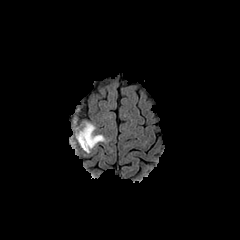
FLAIR magnetic resonance.
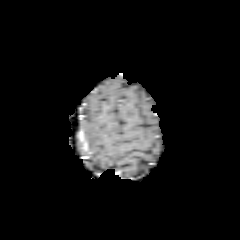
T1-weighted MRI of the same slice.
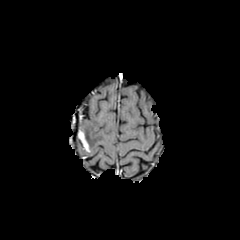
Post-contrast T1-weighted MRI of the same slice.
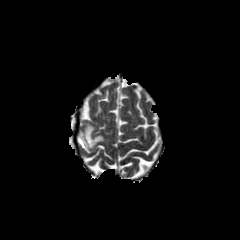
T2-weighted MR image.
Edema: bounding box bbox(81, 122, 105, 150).
Enhancing tumor: bounding box bbox(78, 130, 90, 152).